FLAIR MRI.
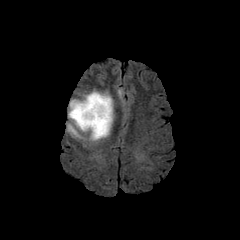
T1-weighted MR.
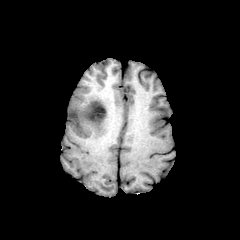
Post-contrast T1-weighted MRI.
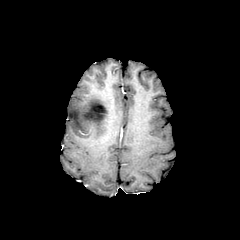
T2-weighted MRI.
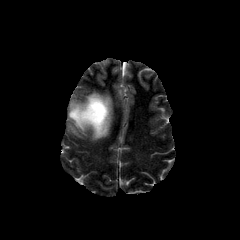
Brain.
Findings:
- non-enhancing tumor core: rect(83, 95, 112, 140)
- edema: rect(68, 91, 111, 140)